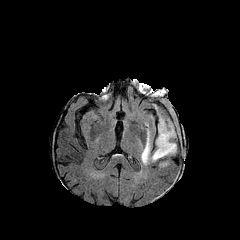
FLAIR MR image.
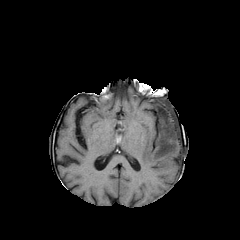
Same slice, T1-weighted MR.
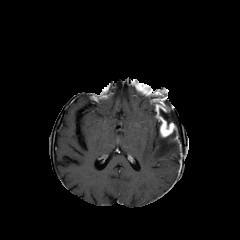
Post-contrast T1-weighted magnetic resonance.
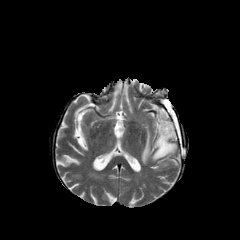
T2-weighted magnetic resonance of the same slice.
Head | 240x240 px
The edema appears at 141,118,179,166. The enhancing tumor is at 155,104,177,138. 2 non-enhancing tumor core regions appear at 163,130,179,141; 151,89,173,137.